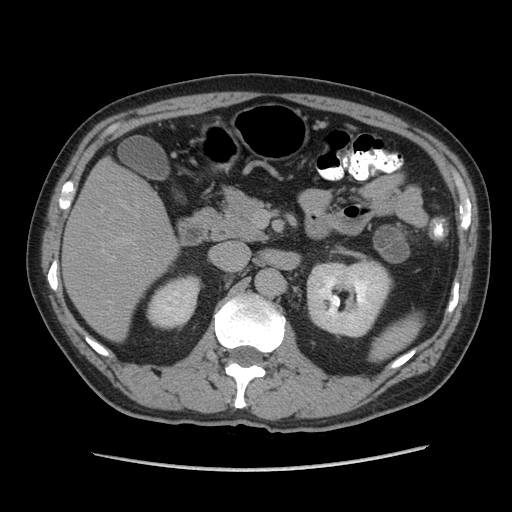
CT image
{
  "pancreas": [
    "x1=210 y1=187 x2=267 y2=242"
  ]
}